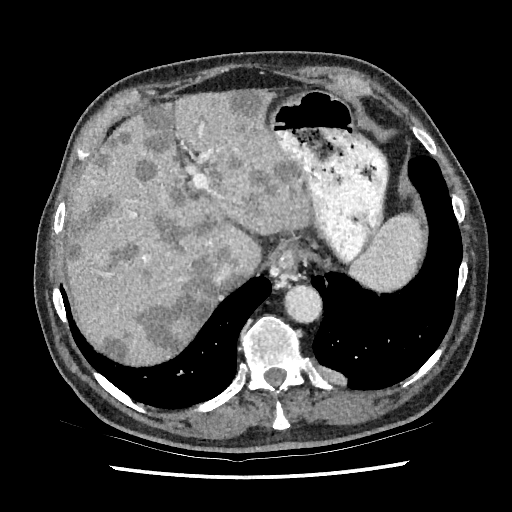
Computed tomography, Abdomen

<segmentation>
  <hepatic_lesion>141 105 174 153, 134 159 156 181, 246 161 297 196, 141 268 152 281, 229 91 265 122, 139 246 238 353, 242 192 267 218, 167 183 185 205, 227 153 242 171, 67 194 115 259, 154 210 231 255, 93 132 131 171, 106 241 137 267, 98 336 128 361</hepatic_lesion>
  <liver>66 92 311 362, 212 262 227 275</liver>
</segmentation>